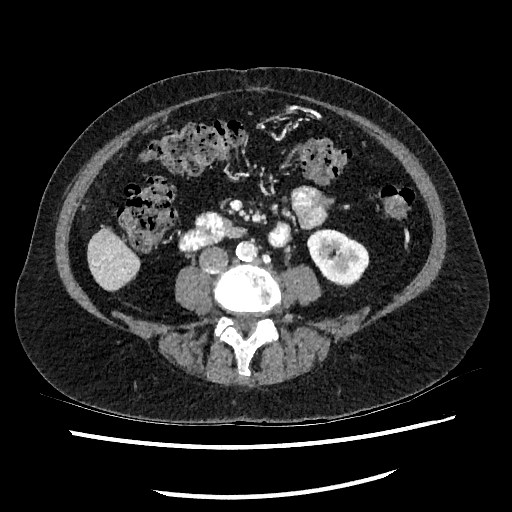

Image size 512x512. CT scan slice.
Liver: bounding box box(87, 229, 138, 289).
Kidney: bounding box box(308, 224, 368, 283).